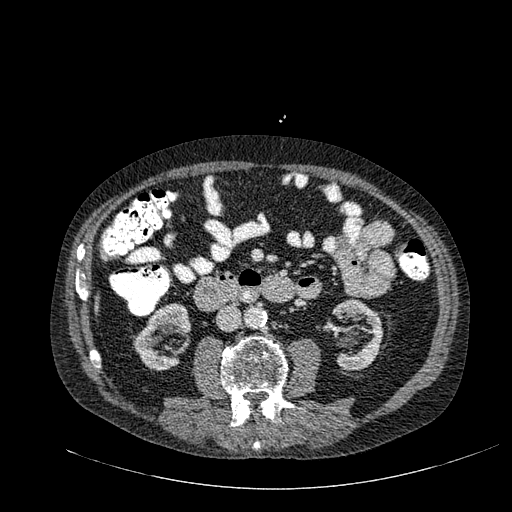
CT scan slice | Liver

kidney: (323, 301, 382, 370), (133, 303, 190, 370) | liver: (94, 299, 98, 313)